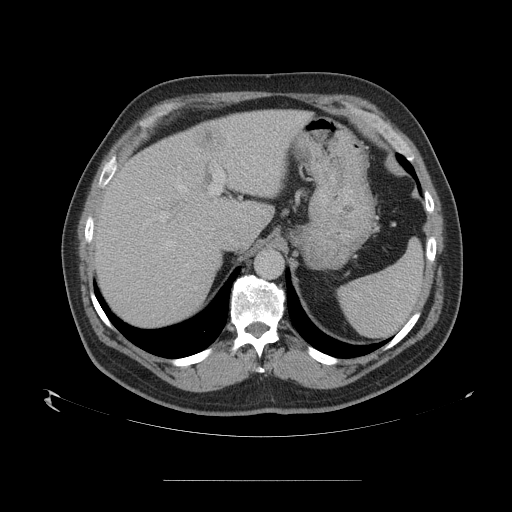 CT scan slice | Abdomen
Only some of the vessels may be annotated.
hepatic vessel: box(160, 214, 166, 219); box(196, 196, 204, 199); box(209, 164, 225, 197) | liver tumor: box(194, 122, 226, 150)